FLAIR MR image.
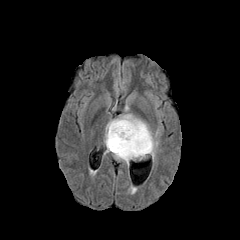
T1-weighted MR.
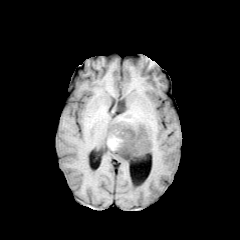
Post-contrast T1-weighted MRI.
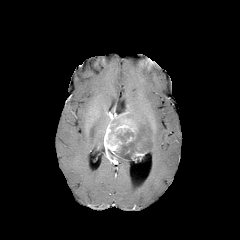
T2-weighted MR image.
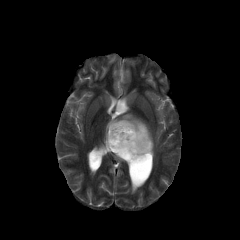
Brain
2 edema regions are located at (x1=117, y1=97, x2=159, y2=161), (x1=112, y1=153, x2=130, y2=167). The non-enhancing tumor core appears at (x1=115, y1=125, x2=150, y2=161). 2 enhancing tumor regions appear at (x1=104, y1=116, x2=138, y2=156), (x1=132, y1=152, x2=145, y2=160).